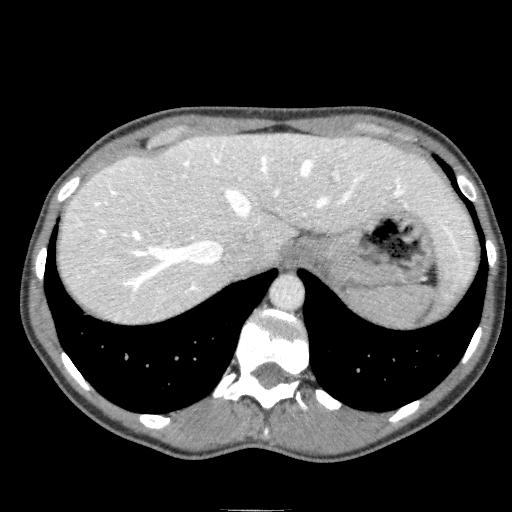 CT slice. Liver. Liver — <box>58,132,475,324</box>.